Brain; Field of view 240 mm wide, 1.00 mm slice spacing
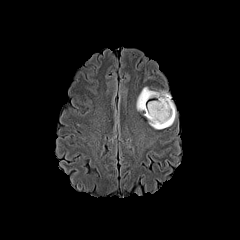
FLAIR magnetic resonance.
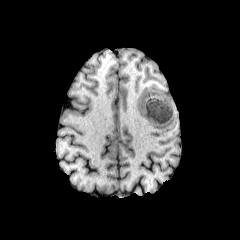
T1-weighted MRI.
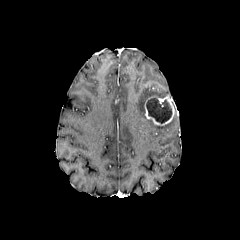
Post-contrast T1-weighted MR image.
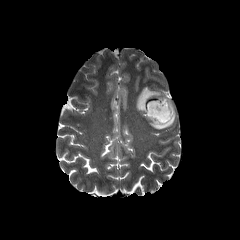
T2-weighted magnetic resonance.
The non-enhancing tumor core is at {"x1": 146, "y1": 98, "x2": 171, "y2": 123}. The enhancing tumor is bounded by {"x1": 144, "y1": 97, "x2": 175, "y2": 126}. 2 edema regions appear at {"x1": 136, "y1": 87, "x2": 169, "y2": 110}, {"x1": 149, "y1": 114, "x2": 175, "y2": 129}.